FLAIR MR image.
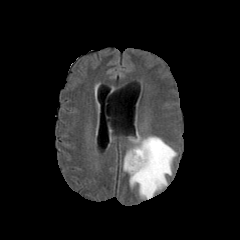
T1-weighted magnetic resonance.
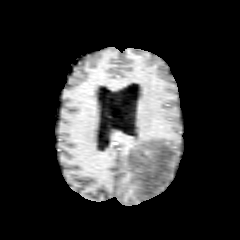
Post-contrast T1-weighted MR.
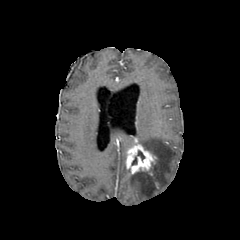
T2-weighted MR image.
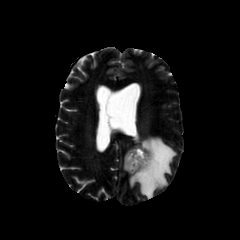
Image size 240x240.
{
  "edema": [
    "123:135:177:199"
  ],
  "enhancing_tumor": [
    "125:144:156:174"
  ],
  "non-enhancing_tumor_core": [
    "137:154:157:177"
  ]
}